CT | Slice index 30

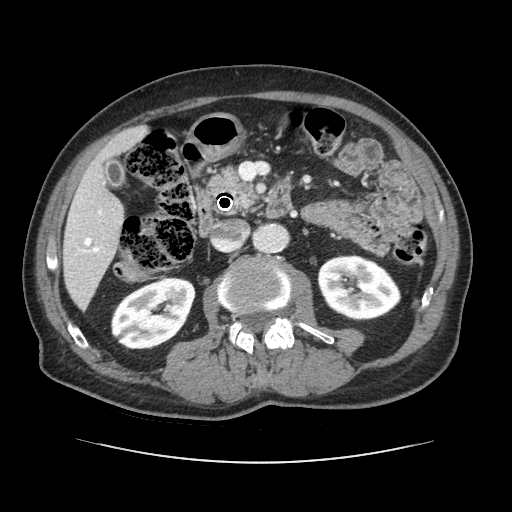
The pancreas lies within l=209, t=166, r=257, b=210.